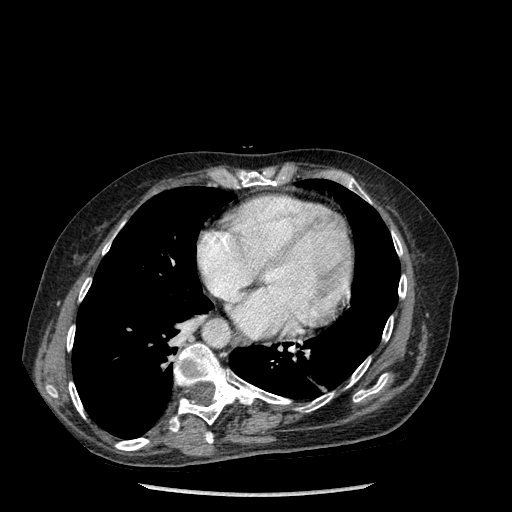 CT image.
2 lung regions are bounded by l=72, t=186, r=234, b=438; l=229, t=179, r=400, b=398. The principal 15 bone regions (of 16) are located at l=346, t=178, r=371, b=203; l=79, t=278, r=91, b=301; l=296, t=393, r=333, b=412; l=46, t=385, r=57, b=397; l=233, t=170, r=282, b=187; l=67, t=325, r=75, b=351; l=398, t=275, r=407, b=298; l=382, t=316, r=393, b=341; l=115, t=438, r=149, b=450; l=169, t=343, r=291, b=431; l=391, t=231, r=402, b=255; l=102, t=223, r=123, b=254; l=346, t=357, r=370, b=387; l=68, t=382, r=85, b=418; l=353, t=373, r=388, b=402.